Image size 512x512; CT scan slice; Slice 107/148

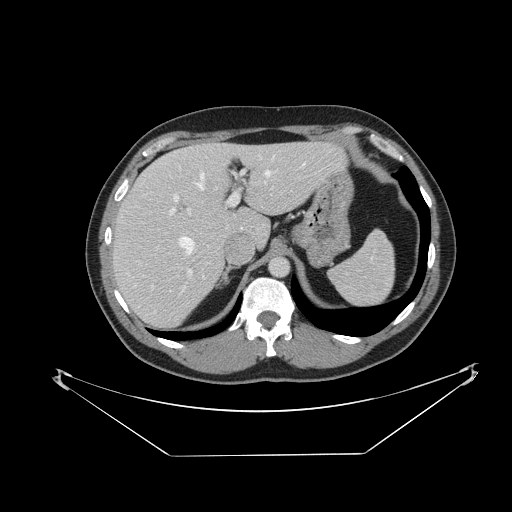
<segmentation>
  <spleen>[329, 231, 394, 307]</spleen>
</segmentation>